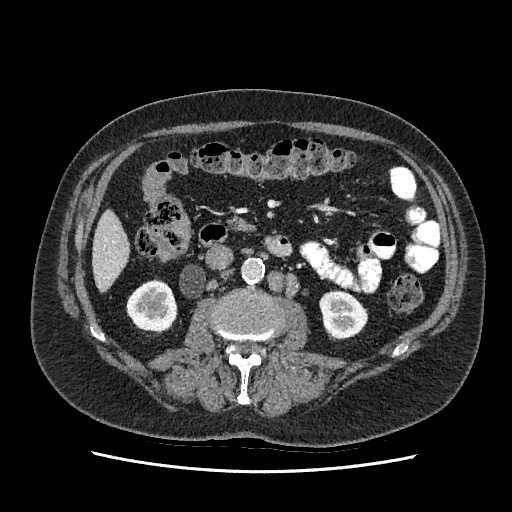 Abdomen | CT slice
Kidney at <bbox>320, 292, 366, 337</bbox>, <bbox>127, 281, 176, 330</bbox>.
Liver at <bbox>93, 210, 129, 290</bbox>.